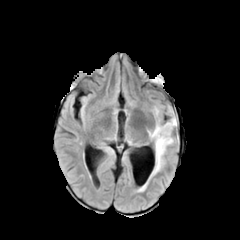
FLAIR MR image.
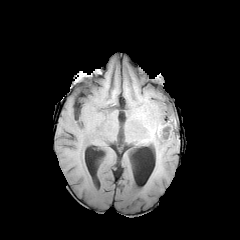
Same slice, T1-weighted MR.
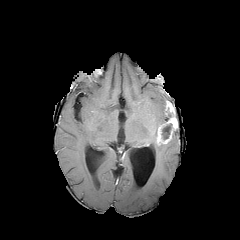
Same slice, post-contrast T1-weighted MR.
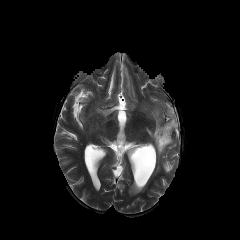
T2-weighted magnetic resonance.
Head. Image size 240x240.
• enhancing tumor: (167,104,177,128), (156,126,170,144)
• edema: (147,106,163,143), (149,138,174,179)
• non-enhancing tumor core: (160,122,172,139)